FLAIR magnetic resonance.
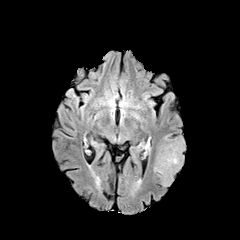
T1-weighted magnetic resonance.
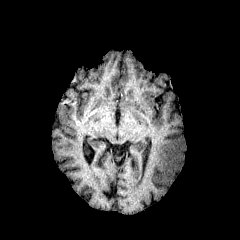
Post-contrast T1-weighted MR image.
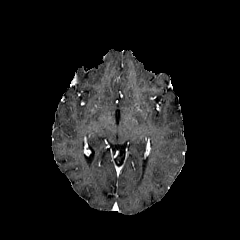
T2-weighted MR image.
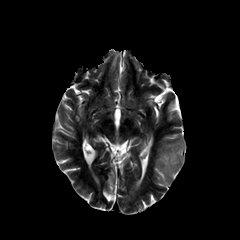
Image size 240x240
Non-enhancing tumor core = {"x1": 164, "y1": 138, "x2": 186, "y2": 168}.
Edema = {"x1": 152, "y1": 133, "x2": 184, "y2": 187}.